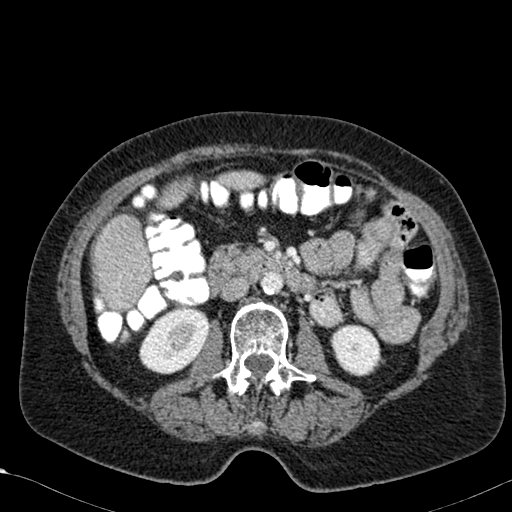

Image size 512x512. CT scan slice. {
  "kidney": [
    "box=[331, 325, 379, 375]",
    "box=[140, 300, 209, 373]"
  ],
  "liver": [
    "box=[219, 171, 261, 188]",
    "box=[159, 180, 190, 207]",
    "box=[93, 215, 148, 310]"
  ]
}